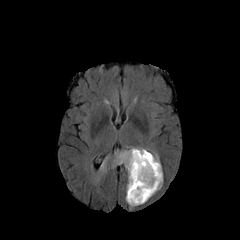
FLAIR MR image.
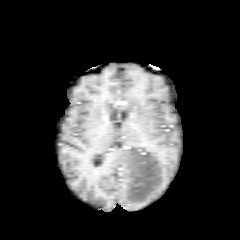
T1-weighted MRI of the same slice.
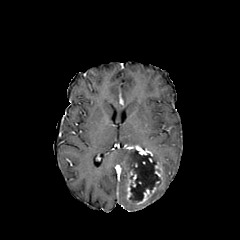
Post-contrast T1-weighted magnetic resonance.
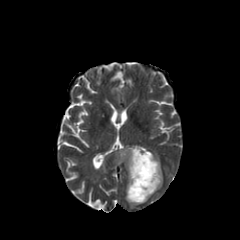
T2-weighted MR image of the same slice.
Head
Non-enhancing tumor core: bounding box left=127, top=150, right=160, bottom=201.
Enhancing tumor: bounding box left=131, top=169, right=137, bottom=187; left=127, top=185, right=132, bottom=199; left=154, top=163, right=161, bottom=179; left=136, top=181, right=159, bottom=203; left=124, top=145, right=152, bottom=156.
Edema: bounding box left=113, top=149, right=134, bottom=172; left=148, top=151, right=163, bottom=198; left=125, top=180, right=144, bottom=208.